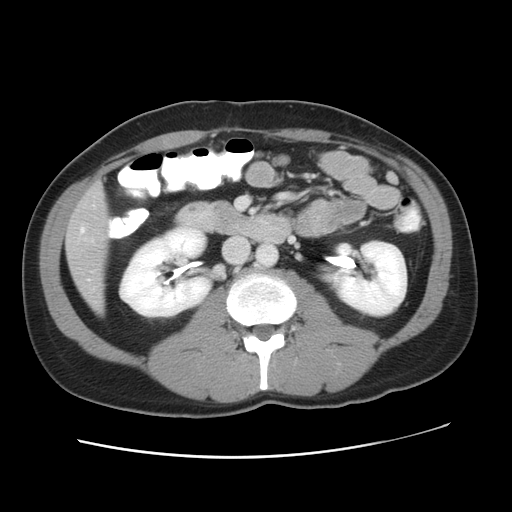

Liver; Computed tomography; 512x512

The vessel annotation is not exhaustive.
Hepatic vessel: bounding box 80:227:84:232.